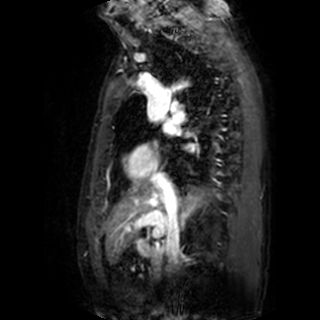

Magnetic resonance
The left atrium is at 163, 125, 173, 133.